Abdomen | CT image | Slice 82 of 141

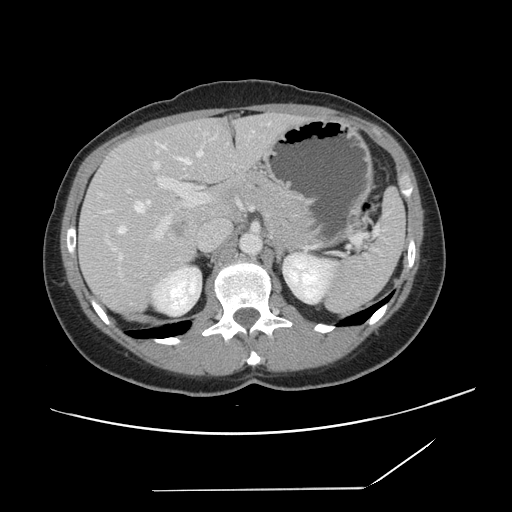

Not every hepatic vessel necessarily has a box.
* hepatic vessel (largest 15 of 21): <box>198,186,202,188</box>, <box>212,135,215,138</box>, <box>197,150,202,155</box>, <box>106,240,109,243</box>, <box>135,202,144,212</box>, <box>155,142,165,152</box>, <box>153,162,159,168</box>, <box>178,157,190,164</box>, <box>119,254,121,259</box>, <box>104,210,110,211</box>, <box>157,177,189,196</box>, <box>112,247,116,250</box>, <box>154,217,169,238</box>, <box>185,200,203,206</box>, <box>118,227,125,233</box>